CT image; Field of view 496x496 mm

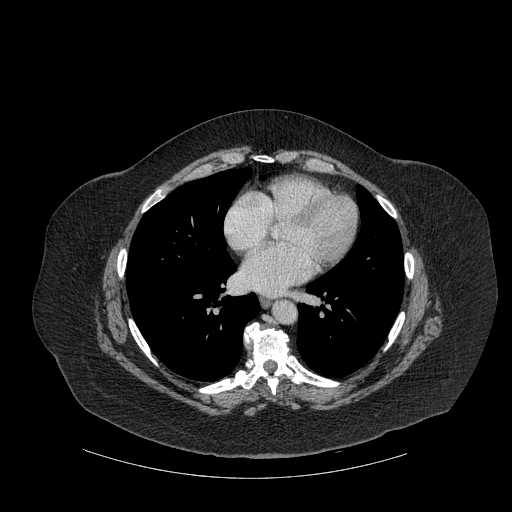 bone:
  - (199,323,338,394)
  - (378,196,396,217)
  - (254,156,273,162)
  - (129,319,156,364)
  - (117,249,126,276)
  - (385,312,404,349)
  - (142,190,163,211)
  - (404,253,413,278)
lung:
  - (297,187,403,377)
  - (126,167,259,381)